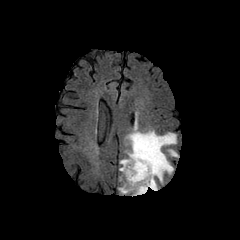
FLAIR MRI.
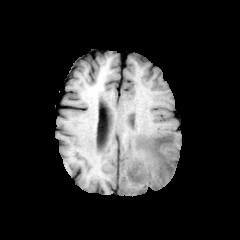
T1-weighted MRI.
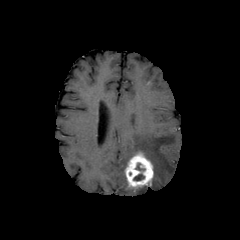
Same slice, post-contrast T1-weighted MRI.
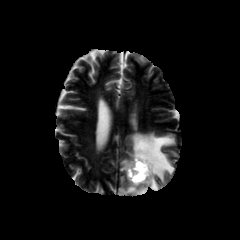
Same slice, T2-weighted MRI.
Enhancing tumor: box(124, 150, 154, 194).
Edema: box(118, 174, 129, 193); box(132, 186, 147, 195); box(119, 118, 178, 190).